CT, Slice 498/624, 512x512 px 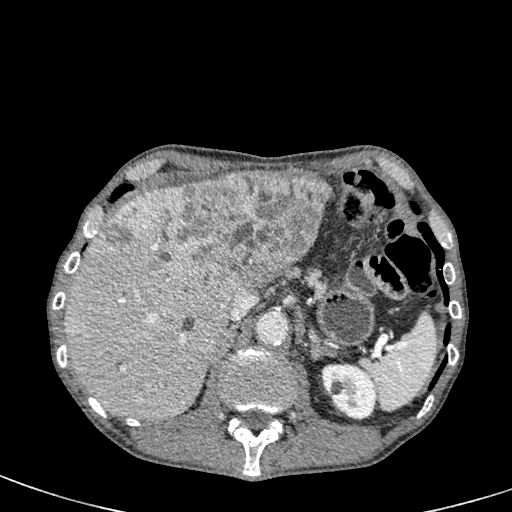

2 hepatic lesion regions are located at l=177, t=171, r=332, b=287; l=106, t=223, r=133, b=244. 3 liver regions are bounded by l=273, t=254, r=304, b=278; l=269, t=168, r=320, b=178; l=63, t=185, r=243, b=421. The kidney is at l=321, t=364, r=376, b=419.